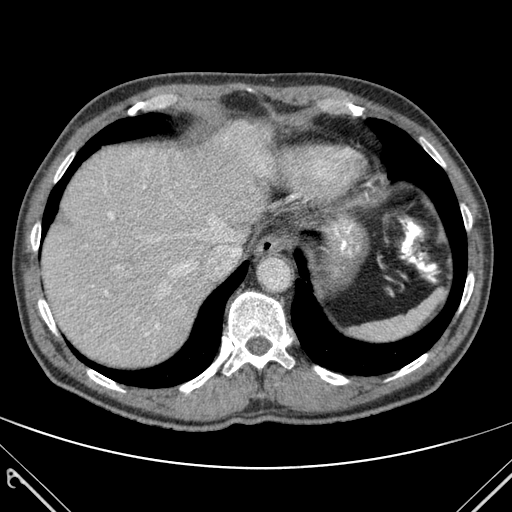
Liver, CT scan slice
Bone: <bbox>54, 152, 73, 182</bbox>, <bbox>460, 274, 473, 310</bbox>, <bbox>392, 354, 427, 378</bbox>, <bbox>423, 139, 445, 166</bbox>, <bbox>31, 224, 40, 250</bbox>, <bbox>315, 367, 347, 384</bbox>, <bbox>87, 370, 123, 391</bbox>, <bbox>180, 292, 292, 392</bbox>, <bbox>38, 298, 56, 334</bbox>, <bbox>461, 205, 471, 228</bbox>.
Liver: <bbox>42, 120, 271, 367</bbox>.
Lung: <bbox>42, 113, 167, 233</bbox>, <bbox>79, 261, 247, 387</bbox>, <bbox>291, 118, 466, 375</bbox>.